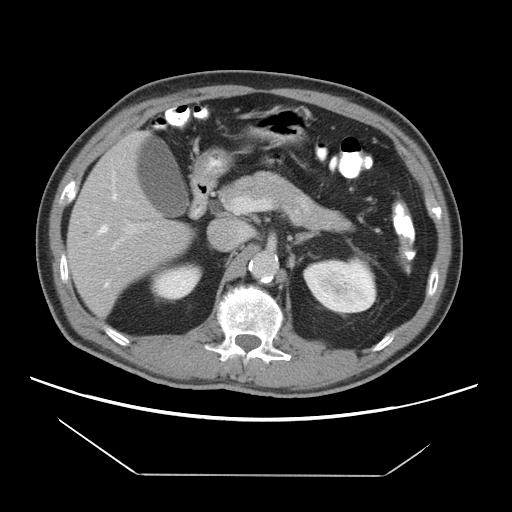
Liver. Computed tomography.

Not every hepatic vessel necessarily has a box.
Hepatic vessel: <box>98,225,107,234</box>, <box>109,171,116,200</box>, <box>104,280,109,286</box>, <box>93,237,94,238</box>, <box>123,221,147,236</box>, <box>111,237,126,250</box>, <box>126,200,130,202</box>, <box>136,134,139,136</box>.